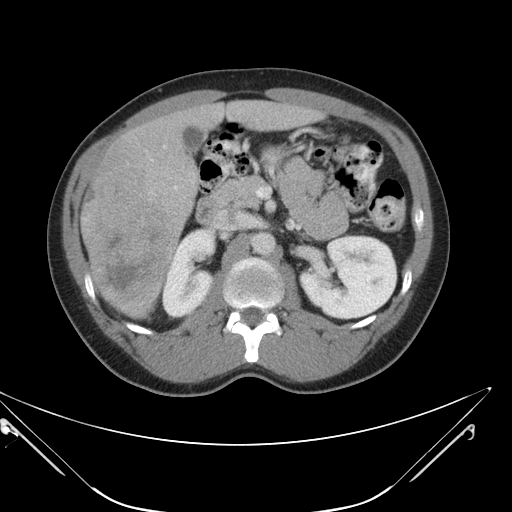
CT slice
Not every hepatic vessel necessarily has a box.
<segmentation>
  <liver_tumor>x1=84 y1=181 x2=174 y2=305</liver_tumor>
  <hepatic_vessel>x1=174 y1=186 x2=176 y2=188, x1=151 y1=159 x2=152 y2=161, x1=163 y1=146 x2=165 y2=147</hepatic_vessel>
</segmentation>